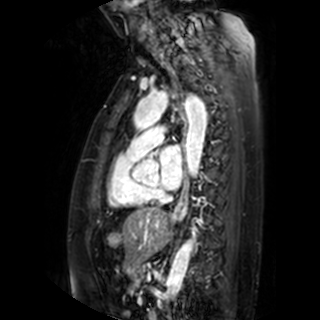
Image size 320x320. MR. Segmented structures:
* left atrium: [160, 144, 182, 189]